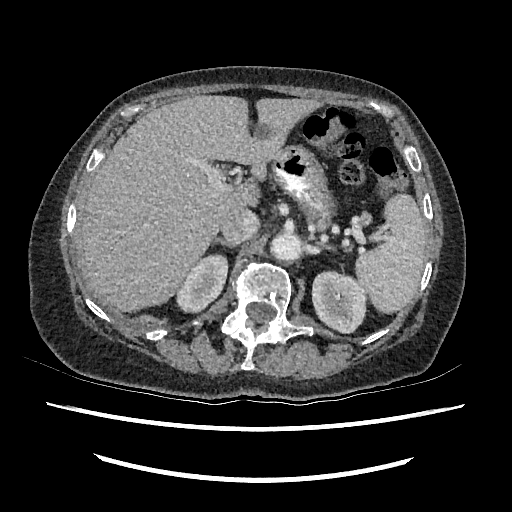
CT slice
{
  "hepatic_lesion": [
    "(left=254, top=124, right=269, bottom=139)"
  ],
  "kidney": [
    "(left=312, top=272, right=365, bottom=332)",
    "(left=177, top=256, right=227, bottom=311)"
  ],
  "liver": [
    "(left=84, top=96, right=322, bottom=311)"
  ]
}